MRI slice

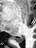

<segmentation>
  <posterior_hippocampus>13, 36, 23, 42</posterior_hippocampus>
</segmentation>